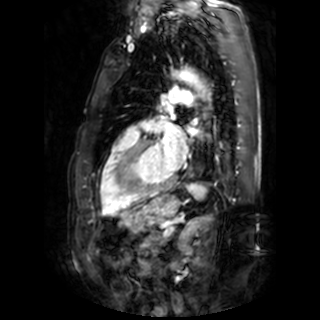 Heart | MR | 320x320 px

left atrium: left=156, top=119, right=186, bottom=168; left=189, top=128, right=197, bottom=135